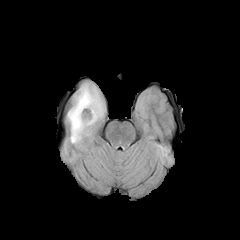
FLAIR MR image.
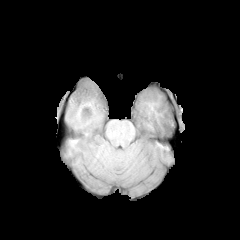
T1-weighted MR.
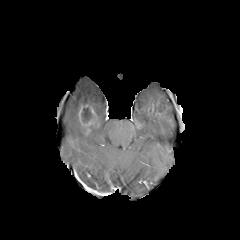
Post-contrast T1-weighted MR image of the same slice.
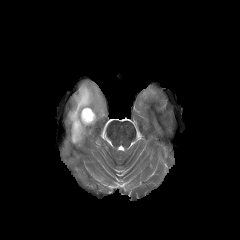
T2-weighted MR.
Edema at [x1=67, y1=82, x2=105, y2=145].
Non-enhancing tumor core at [x1=80, y1=105, x2=99, y2=129].